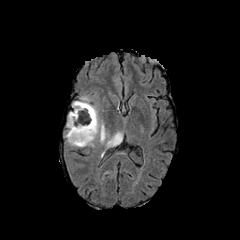
FLAIR MR image.
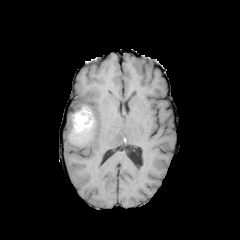
Same slice, T1-weighted magnetic resonance.
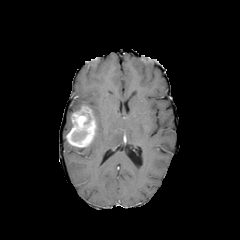
Same slice, post-contrast T1-weighted MR.
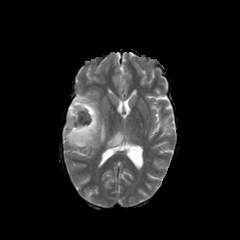
T2-weighted MRI.
Brain
<segmentation>
  <enhancing_tumor>65:107:98:147</enhancing_tumor>
  <edema>67:112:73:132, 106:131:123:147, 72:96:106:148</edema>
</segmentation>